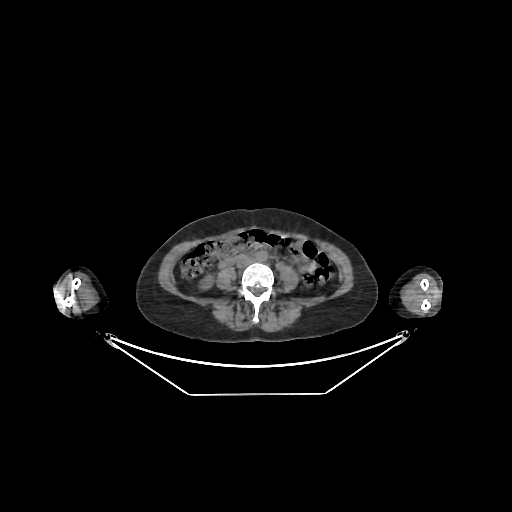 CT slice. Image size 512x512.
Segmented structures:
- kidney: (199,274,214,289)